Image width 421 mm | Computed tomography
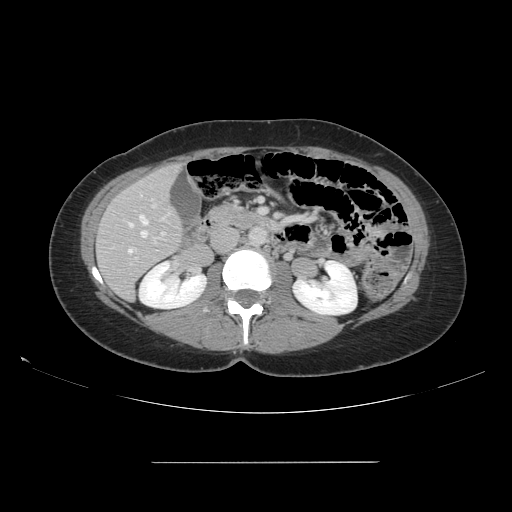
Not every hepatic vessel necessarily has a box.
hepatic vessel: {"x1": 127, "y1": 222, "x2": 132, "y2": 226}, {"x1": 141, "y1": 231, "x2": 146, "y2": 237}, {"x1": 128, "y1": 248, "x2": 136, "y2": 253}, {"x1": 123, "y1": 220, "x2": 125, "y2": 221}, {"x1": 139, "y1": 215, "x2": 148, "y2": 225}, {"x1": 152, "y1": 204, "x2": 155, "y2": 206}, {"x1": 154, "y1": 232, "x2": 164, "y2": 242}, {"x1": 135, "y1": 257, "x2": 137, "y2": 258}, {"x1": 162, "y1": 213, "x2": 169, "y2": 220}